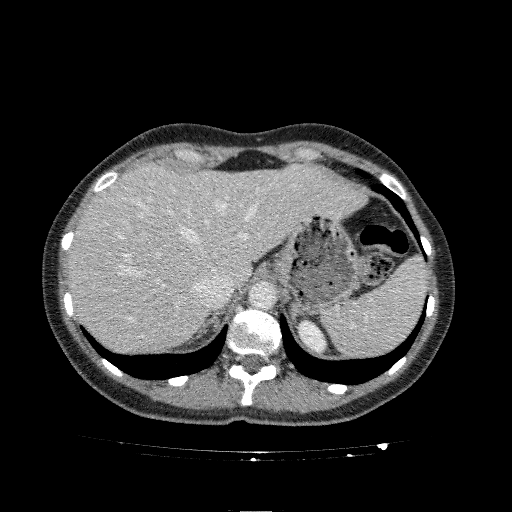 CT; Abdomen
The kidney is at [x1=299, y1=322, x2=325, y2=351]. The liver is bounded by [x1=67, y1=163, x2=366, y2=351].